240x240
FLAIR MR.
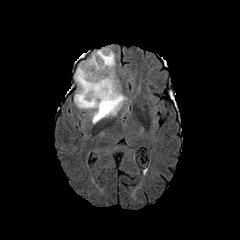
T1-weighted MRI.
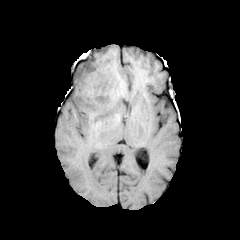
Post-contrast T1-weighted MR.
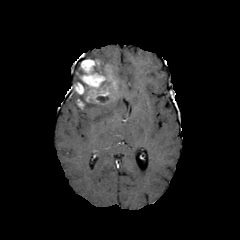
T2-weighted magnetic resonance.
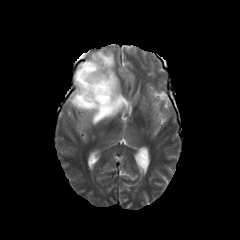
Edema: bbox=[73, 48, 126, 123].
Enhancing tumor: bbox=[77, 98, 84, 108]; bbox=[74, 57, 118, 105].